FLAIR MR.
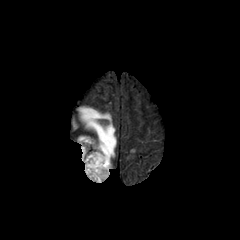
T1-weighted magnetic resonance.
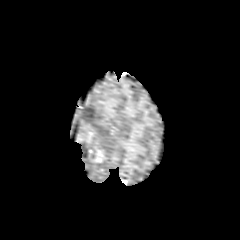
Post-contrast T1-weighted MRI.
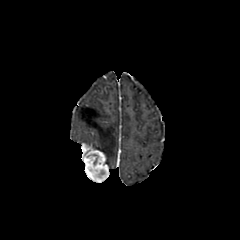
T2-weighted MR.
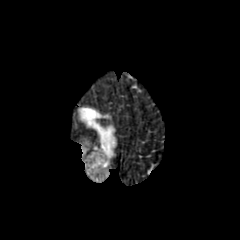
Brain.
enhancing_tumor:
  - 80, 141, 109, 182
edema:
  - 78, 107, 116, 167
  - 78, 136, 91, 141